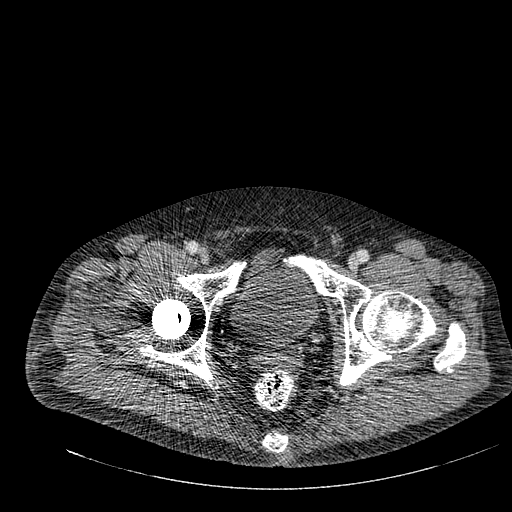
Lower abdomen, Image size 512x512, CT
Urinary bladder: bbox=[230, 248, 319, 349].